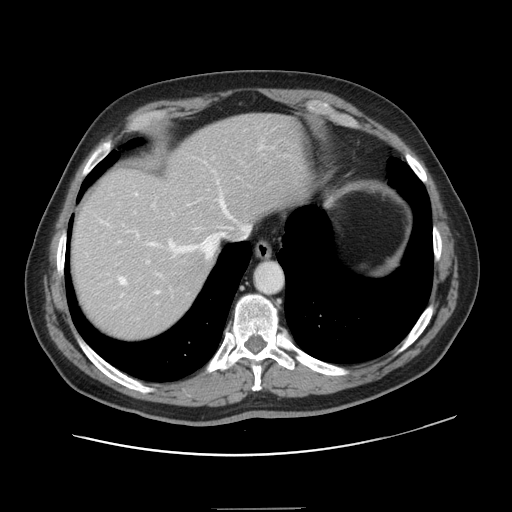 CT image.

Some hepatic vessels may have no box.
11 hepatic vessel regions are located at (left=119, top=277, right=125, bottom=283), (left=155, top=291, right=158, bottom=293), (left=242, top=226, right=248, bottom=228), (left=105, top=223, right=107, bottom=224), (left=135, top=193, right=137, bottom=194), (left=228, top=227, right=230, bottom=228), (left=147, top=260, right=148, bottom=262), (left=218, top=196, right=231, bottom=217), (left=169, top=240, right=186, bottom=255), (left=147, top=242, right=154, bottom=244), (left=101, top=221, right=104, bottom=222).